CT; Field of view 382x382 mm 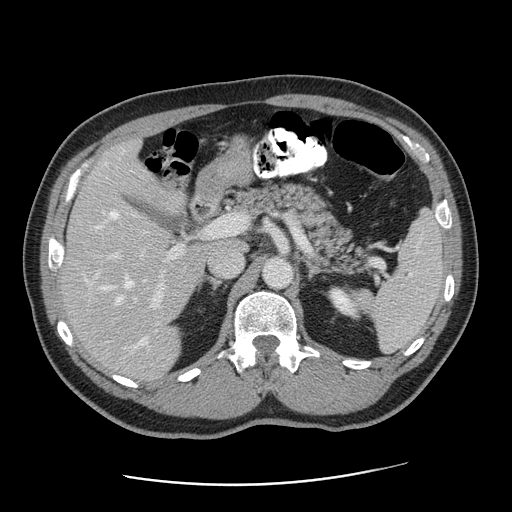
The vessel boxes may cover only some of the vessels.
Segmented structures:
- hepatic vessel: 205 214 247 237, 111 211 117 218, 151 280 164 307, 116 296 122 302, 129 339 147 351, 124 276 132 287, 165 245 184 259, 86 278 94 284, 97 272 98 275, 244 245 246 247, 100 286 110 288, 96 225 102 228, 209 244 242 276, 109 254 117 257